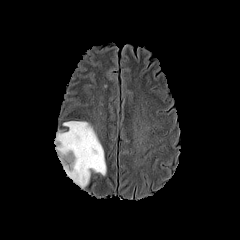
FLAIR MR image.
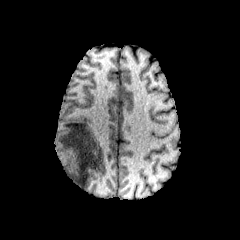
Same slice, T1-weighted MR image.
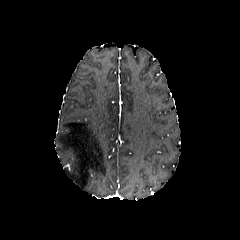
Post-contrast T1-weighted MR image.
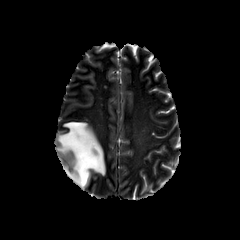
T2-weighted MR.
240x240; Brain
Edema at box(54, 121, 107, 189).
Non-enhancing tumor core at box(61, 152, 73, 164).